FLAIR magnetic resonance.
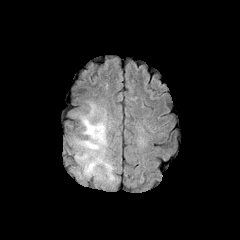
T1-weighted magnetic resonance.
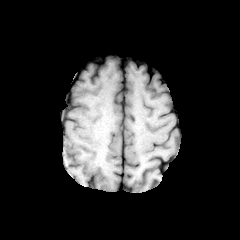
Post-contrast T1-weighted MR image.
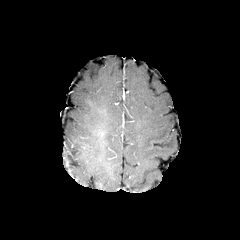
T2-weighted MR image.
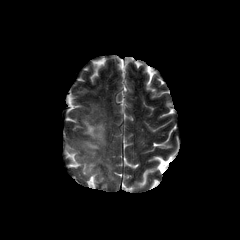
The edema lies within [x1=74, y1=102, x2=114, y2=180].